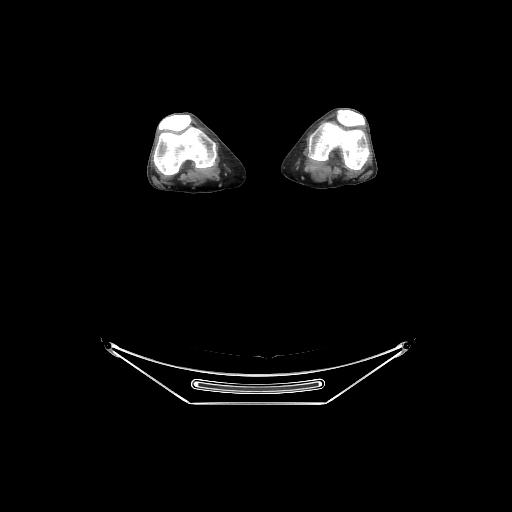

CT

Annotated regions:
• bone: 154 115 216 174, 308 110 369 169